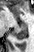

Image size 34x52 | MR image
The posterior hippocampus is at x1=14 y1=25 x2=27 y2=39.